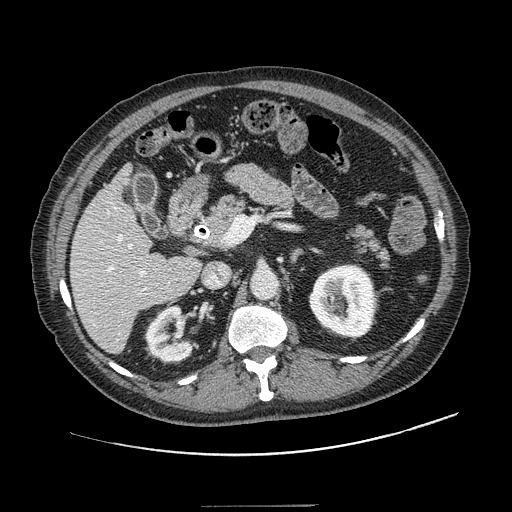

CT scan slice, 512x512

pancreas: l=343, t=224, r=389, b=274; l=203, t=194, r=249, b=248